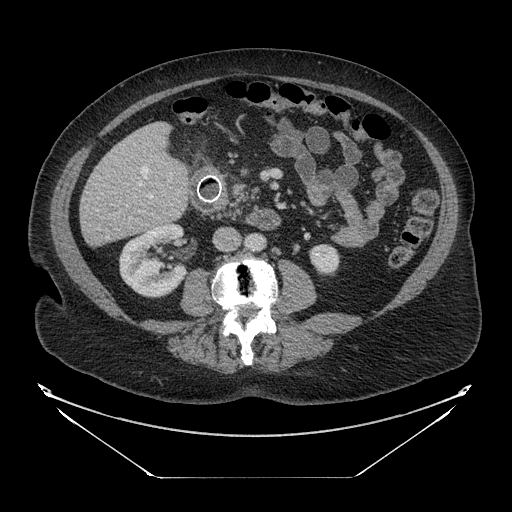 Abdomen | CT | Image size 512x512
pancreas:
  - 221:184:255:217